Field of view 396x396 mm; Slice 51/85; CT slice 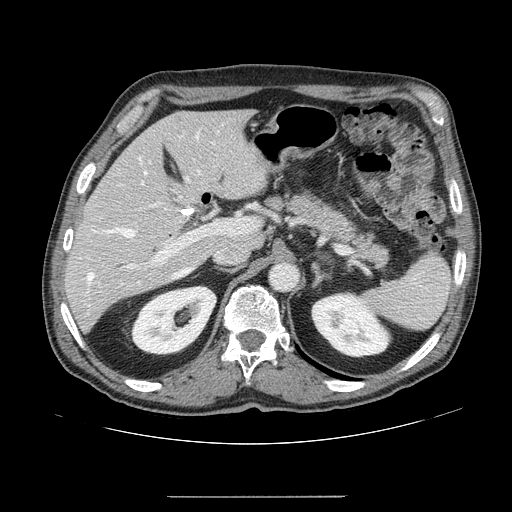

{"pancreas": ["(left=263, top=186, right=393, bottom=272)"]}